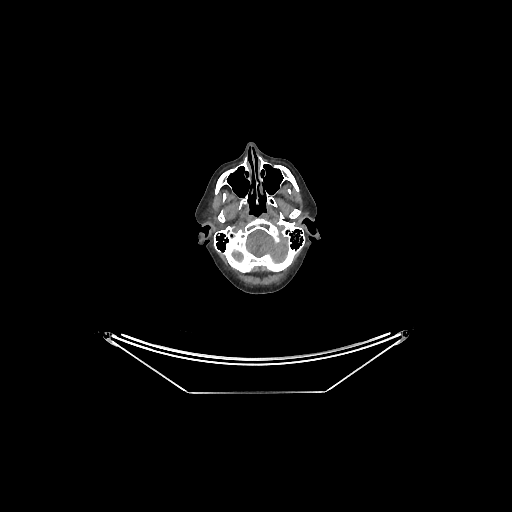

CT scan slice | Brain
Brain: 245 229 288 263, 231 249 243 262.